Image width 240 mm
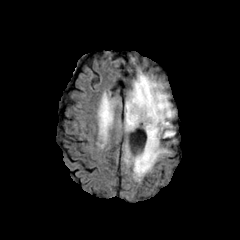
FLAIR magnetic resonance.
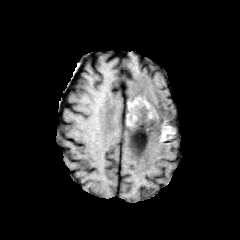
T1-weighted MR.
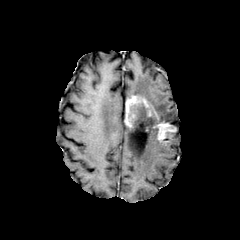
Post-contrast T1-weighted magnetic resonance of the same slice.
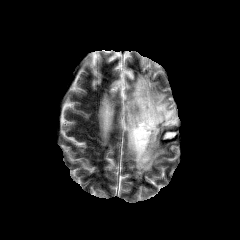
Same slice, T2-weighted MRI.
Edema — bbox(124, 130, 173, 180); bbox(98, 96, 114, 137); bbox(128, 71, 176, 124).
Non-enhancing tumor core — bbox(129, 98, 163, 135).
Enhancing tumor — bbox(125, 96, 148, 127); bbox(154, 122, 171, 138).